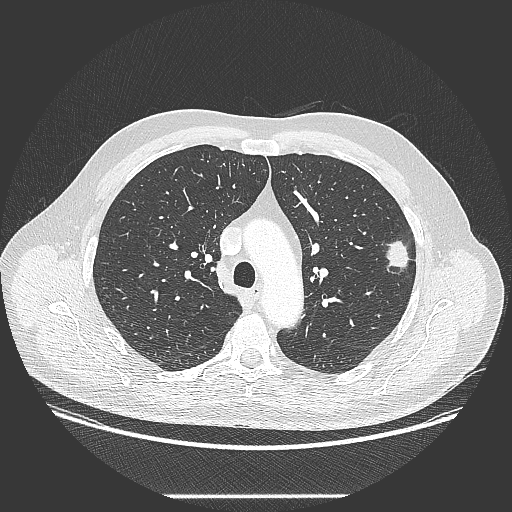

Chest | CT image

lung_tumor:
  - {"x1": 386, "y1": 241, "x2": 407, "y2": 267}